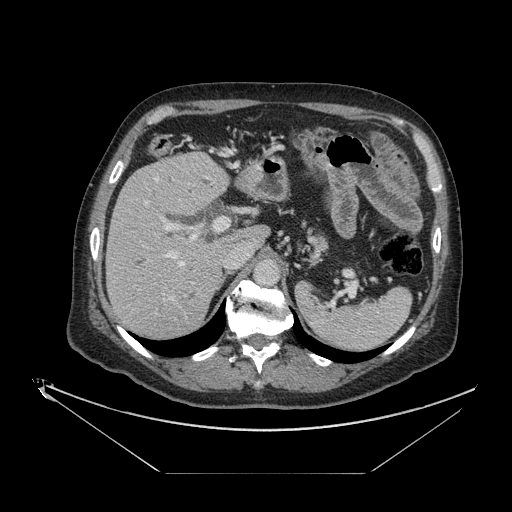 CT.
{"pancreas": ["(left=307, top=228, right=333, bottom=267)"]}